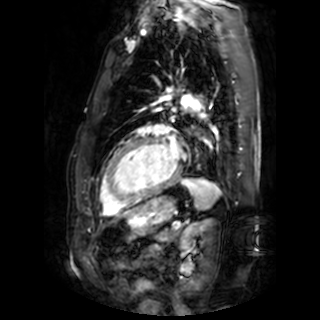
Image size 320x320, MR image

left atrium: (left=168, top=138, right=181, bottom=158)